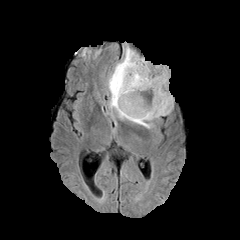
FLAIR MRI.
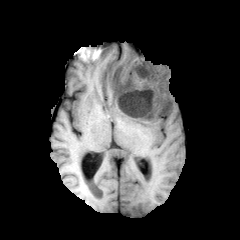
Same slice, T1-weighted magnetic resonance.
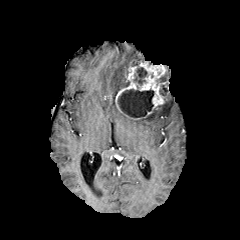
Post-contrast T1-weighted magnetic resonance.
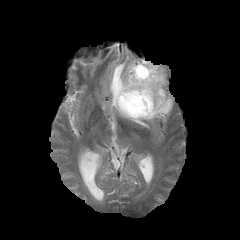
T2-weighted MRI.
240x240 px, Brain
Enhancing tumor: (114,60,170,119).
Non-enhancing tumor core: (134,67,147,84), (159,85,168,96), (118,89,154,116).
Edema: (104,47,172,128).